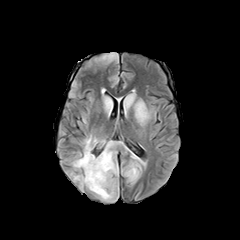
FLAIR MRI.
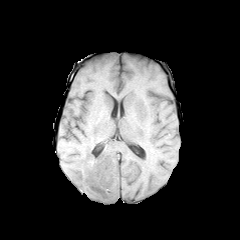
T1-weighted MR of the same slice.
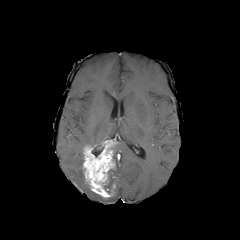
Post-contrast T1-weighted MR.
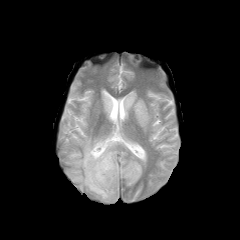
T2-weighted MR of the same slice.
Head
Findings:
* non-enhancing tumor core: box=[104, 144, 115, 197]; box=[91, 144, 103, 157]
* edema: box=[94, 163, 119, 201]; box=[103, 98, 111, 109]; box=[70, 151, 93, 193]; box=[82, 135, 104, 148]; box=[124, 94, 147, 123]
* enhancing tumor: box=[83, 140, 115, 197]